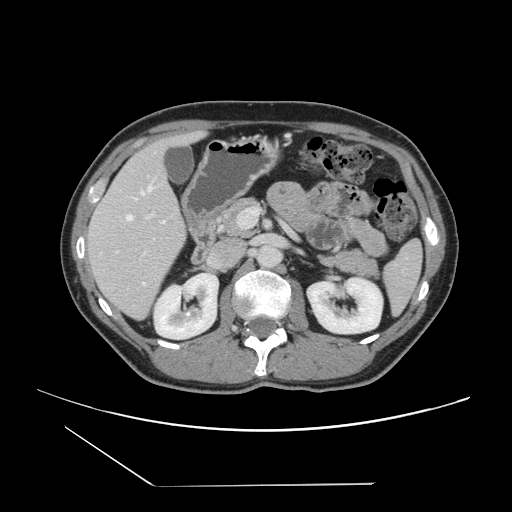

CT scan slice, Abdomen

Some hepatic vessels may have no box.
<segmentation>
  <hepatic_vessel>region(150, 180, 153, 185); region(148, 214, 150, 215)</hepatic_vessel>
</segmentation>